FLAIR magnetic resonance.
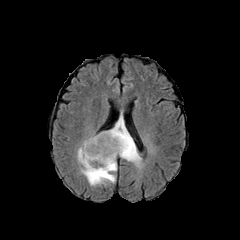
T1-weighted MRI.
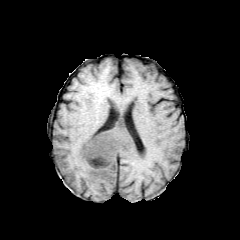
Post-contrast T1-weighted magnetic resonance.
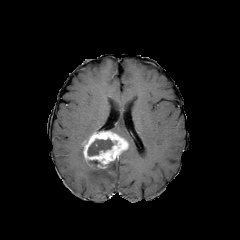
T2-weighted magnetic resonance.
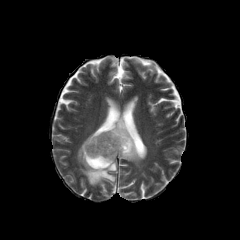
240x240 px.
Edema: bounding box 110:110:143:168, 76:143:117:186.
Non-enhancing tumor core: bounding box 88:139:112:155.
Enhancing tumor: bounding box 82:130:130:168.